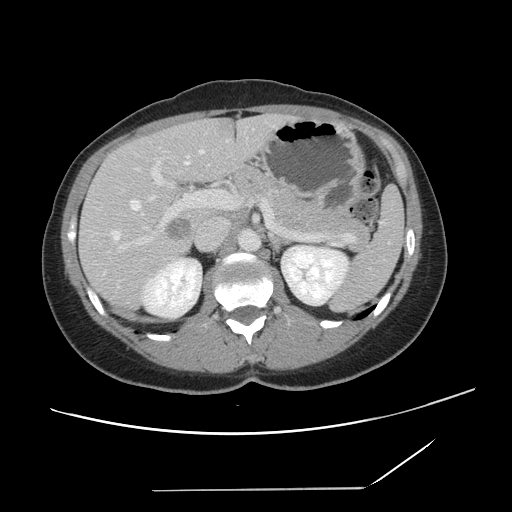

CT scan slice.
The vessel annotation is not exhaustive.
Liver tumor: 166,217,192,239.
Hepatic vessel: 185,155,189,163; 200,149,203,153; 111,231,119,240; 152,160,160,183; 131,200,139,209; 149,195,155,199; 136,169,139,170; 120,244,127,249.